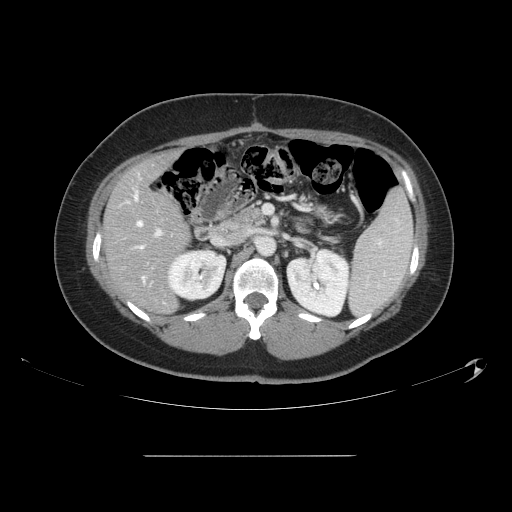 Abdomen | CT slice

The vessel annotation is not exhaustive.
{
  "hepatic_vessel": [
    "bbox(134, 192, 137, 199)",
    "bbox(135, 246, 143, 248)",
    "bbox(142, 276, 144, 282)",
    "bbox(138, 222, 141, 225)",
    "bbox(155, 229, 160, 235)"
  ]
}